Slice 124/155
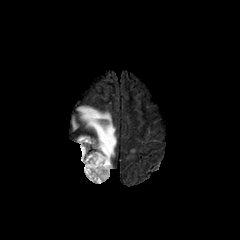
FLAIR magnetic resonance.
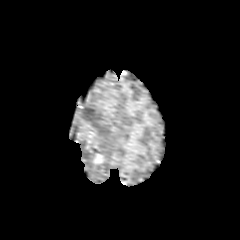
Same slice, T1-weighted MR image.
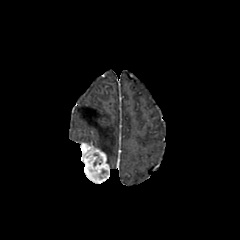
Post-contrast T1-weighted magnetic resonance.
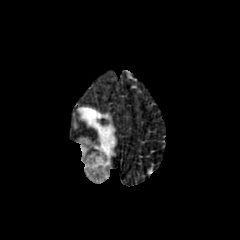
T2-weighted MR of the same slice.
Enhancing tumor: region(78, 139, 111, 183).
Edema: region(77, 106, 116, 165).